Field of view 240 mm wide, 1.00 mm slice spacing, Slice 106/155, Head
FLAIR magnetic resonance.
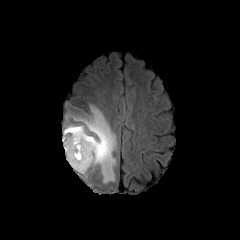
T1-weighted magnetic resonance.
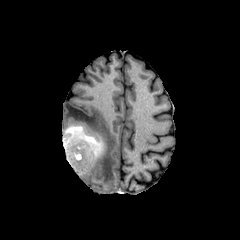
Post-contrast T1-weighted magnetic resonance.
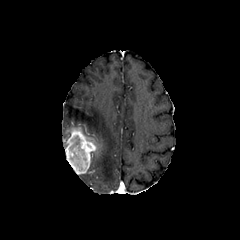
T2-weighted MR.
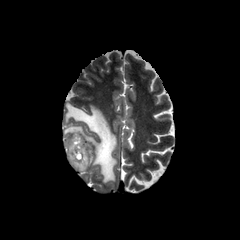
edema:
  - l=65, t=103, r=117, b=182
enhancing_tumor:
  - l=65, t=131, r=95, b=173
non-enhancing_tumor_core:
  - l=85, t=137, r=104, b=157
  - l=63, t=126, r=85, b=136
  - l=68, t=135, r=87, b=171